512x512 px | CT scan slice | Slice index 38
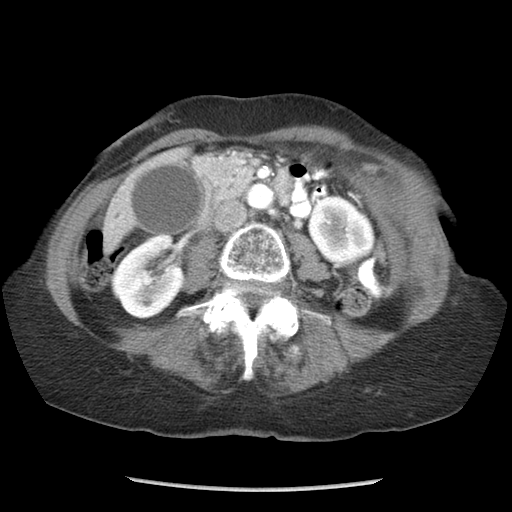
The pancreas is at 207, 153, 254, 197.